Abdomen. CT. 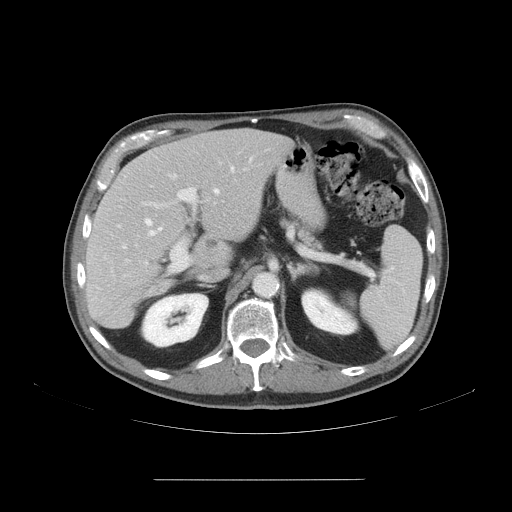 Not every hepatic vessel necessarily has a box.
hepatic_vessel:
  - x1=123 y1=246 x2=125 y2=248
  - x1=127 y1=260 x2=128 y2=261
  - x1=144 y1=217 x2=162 y2=236
  - x1=172 y1=175 x2=175 y2=177
  - x1=144 y1=262 x2=147 y2=264
  - x1=116 y1=224 x2=121 y2=227
  - x1=142 y1=202 x2=168 y2=208
  - x1=170 y1=240 x2=190 y2=271
  - x1=177 y1=187 x2=196 y2=204
  - x1=249 y1=158 x2=251 y2=161
  - x1=230 y1=165 x2=234 y2=172
  - x1=213 y1=188 x2=219 y2=194